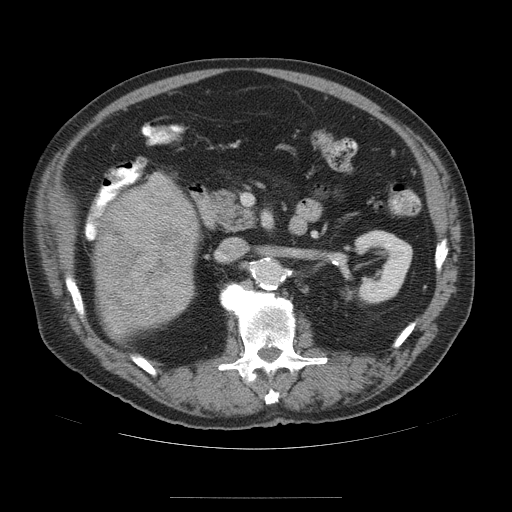

Liver, CT
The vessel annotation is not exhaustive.
Liver tumor at left=95, top=186, right=197, bottom=324.